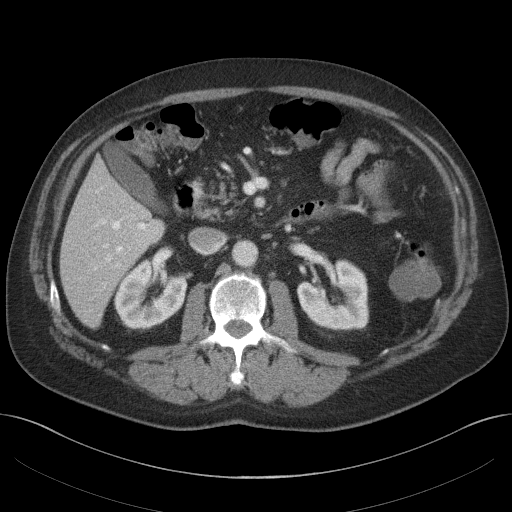

CT; 512x512
Liver at [60,159,157,325].
Kidney at [298,262,367,328], [116,261,185,327].